Field of view 450x450 mm; 512x512 px; CT image

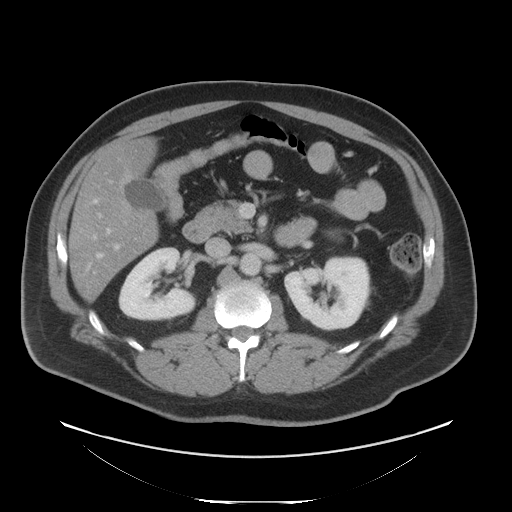 pancreas: (198, 200, 249, 232)